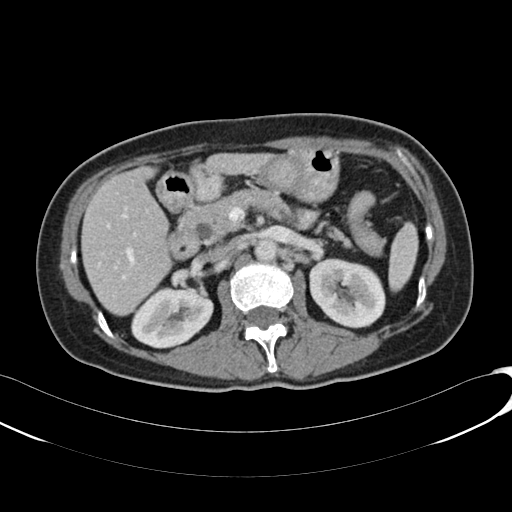 Image size 512x512. Liver. CT.

<segmentation>
  <liver>bbox(82, 166, 171, 313); bbox(209, 154, 269, 173)</liver>
  <kidney>bbox(132, 289, 212, 347); bbox(310, 260, 384, 326)</kidney>
</segmentation>